512x512 px, Liver, Slice 24 of 51, Computed tomography 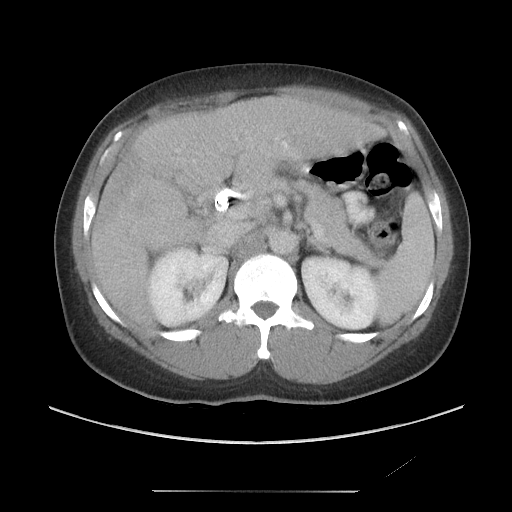

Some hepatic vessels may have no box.
Segmented structures:
• liver tumor: x1=94, y1=153, x2=143, y2=230
• hepatic vessel: x1=175, y1=144, x2=183, y2=152; x1=235, y1=136, x2=236, y2=140